Slice 55 of 155
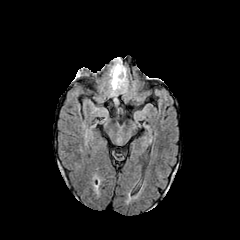
FLAIR MR image.
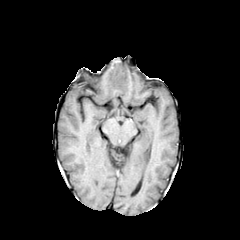
T1-weighted magnetic resonance.
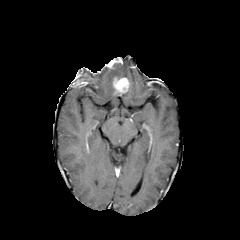
Post-contrast T1-weighted MR image.
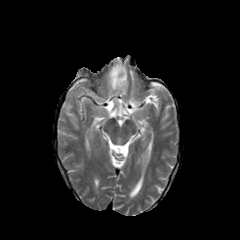
Same slice, T2-weighted magnetic resonance.
The edema is located at x1=104, y1=63, x2=127, y2=95. The enhancing tumor appears at x1=113, y1=77, x2=128, y2=92.